FLAIR MR.
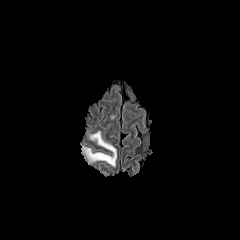
T1-weighted MR.
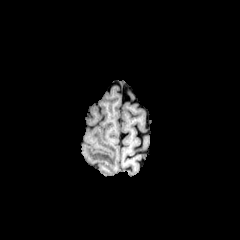
Post-contrast T1-weighted magnetic resonance.
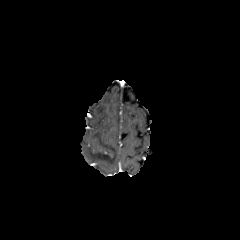
T2-weighted MR.
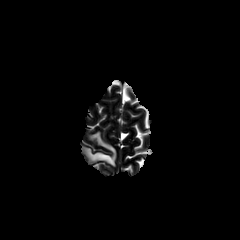
Head
The edema is located at <bbox>82, 131, 116, 166</bbox>.